CT scan slice; Liver; 512x512 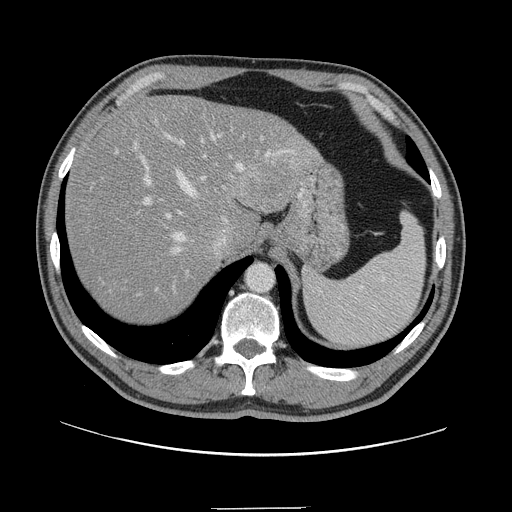

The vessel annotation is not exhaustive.
liver tumor: <bbox>249, 177, 284, 212</bbox> | [15/20] hepatic vessel: <bbox>224, 187, 226, 189</bbox>, <bbox>177, 140, 183, 144</bbox>, <bbox>168, 214, 169, 217</bbox>, <bbox>237, 164, 243, 170</bbox>, <bbox>174, 233, 184, 242</bbox>, <bbox>173, 248, 180, 253</bbox>, <bbox>267, 151, 277, 156</bbox>, <bbox>211, 131, 221, 140</bbox>, <bbox>166, 134, 172, 139</bbox>, <bbox>143, 198, 151, 204</bbox>, <bbox>281, 151, 293, 152</bbox>, <bbox>202, 177, 204, 179</bbox>, <bbox>135, 143, 137, 149</bbox>, <bbox>141, 156, 150, 185</bbox>, <bbox>176, 170, 195, 196</bbox>